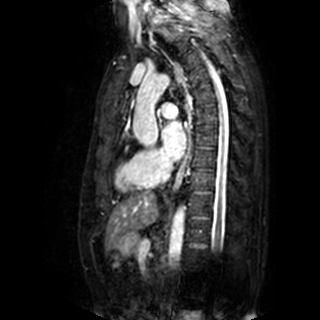
MRI slice | 320x320 px

* left atrium: (left=161, top=121, right=185, bottom=160)